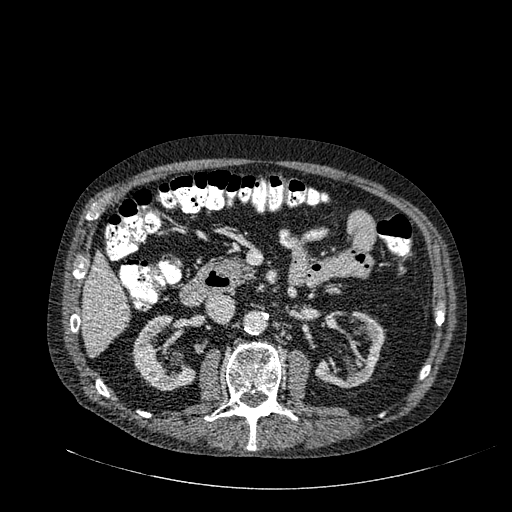 Liver; Computed tomography
* kidney: x1=315 y1=311 x2=384 y2=387, x1=132 y1=315 x2=195 y2=390
* liver: x1=83 y1=251 x2=129 y2=357